CT image. Liver. 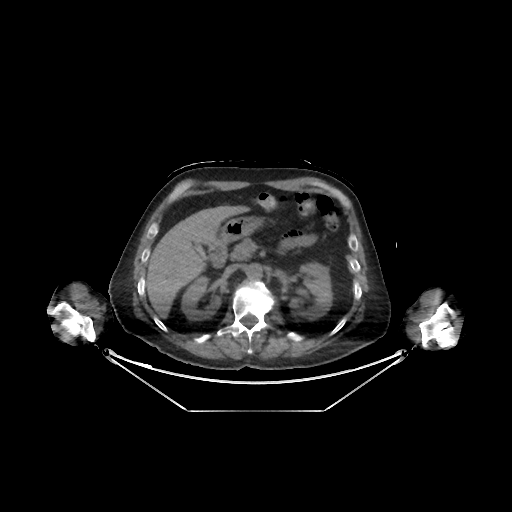

Kidney at box(181, 273, 222, 320); box(287, 260, 335, 320).
Liver at box(145, 206, 248, 313).